CT scan slice.

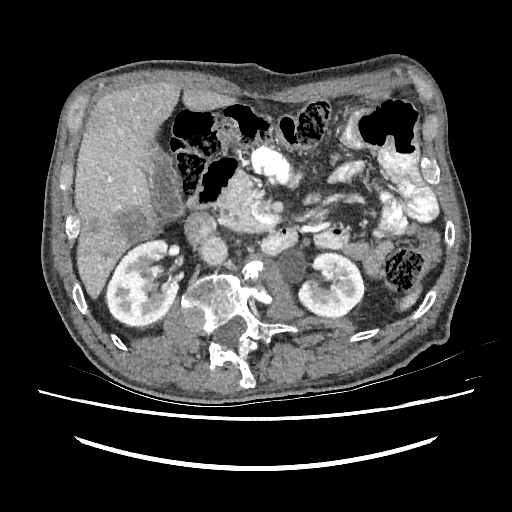 Segmented structures:
* liver: left=75, top=83, right=180, bottom=298; left=183, top=89, right=235, bottom=110
* kidney: left=107, top=241, right=178, bottom=325; left=299, top=253, right=363, bottom=317
* hepatic lesion: left=111, top=208, right=155, bottom=243; left=100, top=251, right=114, bottom=258; left=82, top=217, right=103, bottom=234